CT scan slice, Field of view 360x360 mm, 512x512 px, Slice 184/689 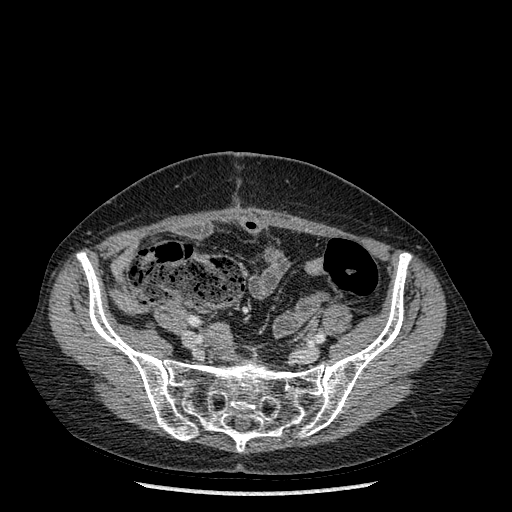 The bone lies within rect(76, 252, 411, 452).